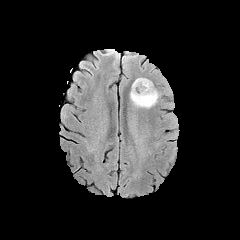
FLAIR MR image.
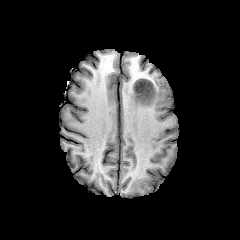
T1-weighted MR image.
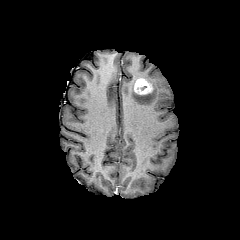
Post-contrast T1-weighted MRI.
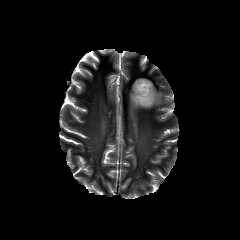
Same slice, T2-weighted MR image.
Head
The enhancing tumor appears at <bbox>134, 78, 152, 94</bbox>. The edema is located at <bbox>130, 78, 160, 108</bbox>.